Abdomen. Computed tomography. Slice 46 of 99.
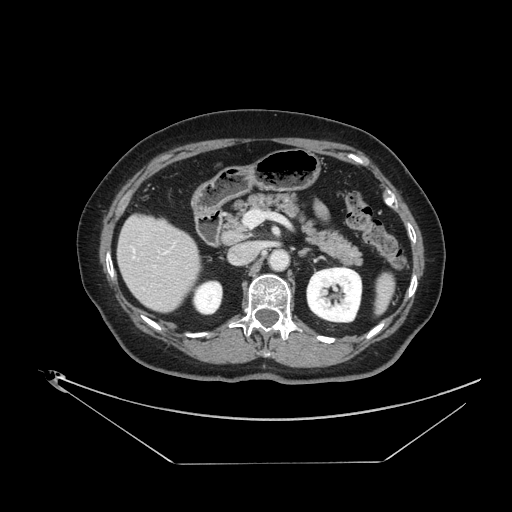 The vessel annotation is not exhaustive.
<segmentation>
  <hepatic_vessel>[245, 218, 255, 225]</hepatic_vessel>
</segmentation>